MRI slice; Medial temporal lobe; 31x50 px; Slice 30/36

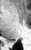
posterior_hippocampus:
  - [10,40,16,41]